240x240
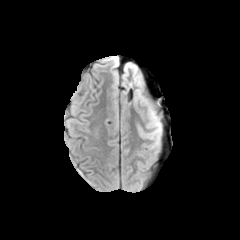
FLAIR MRI.
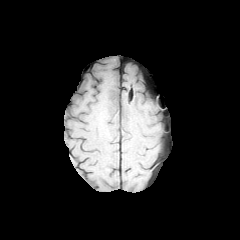
T1-weighted magnetic resonance.
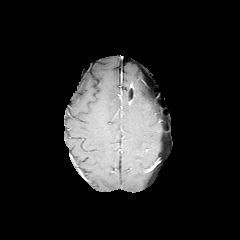
Post-contrast T1-weighted magnetic resonance.
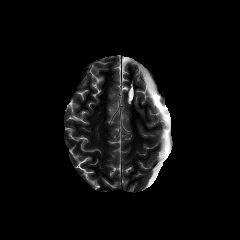
T2-weighted magnetic resonance.
Edema: (x1=142, y1=96, x2=160, y2=127), (x1=146, y1=127, x2=162, y2=146).